CT slice; Slice 515/845

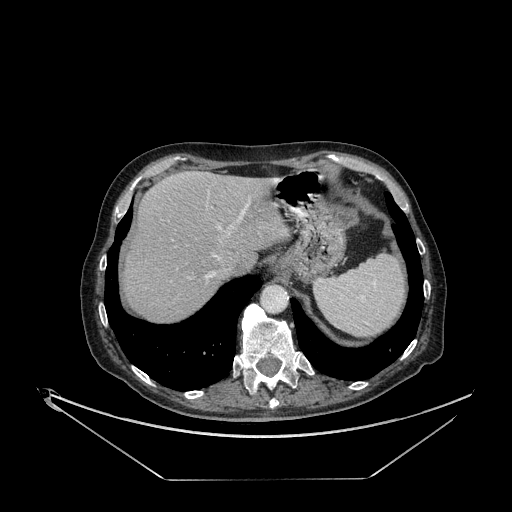

liver: <bbox>125, 170, 282, 321</bbox>